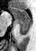 36x51 px | MR image

{"posterior_hippocampus": ["18 23 30 35"], "anterior_hippocampus": ["11 8 30 22"]}